Pelvis, CT slice
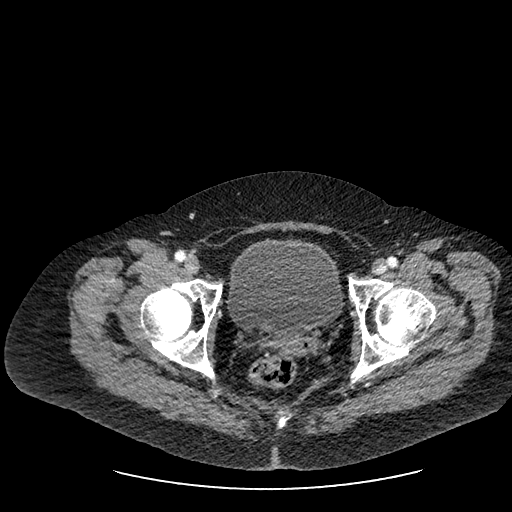 The urinary bladder is at <bbox>227, 242, 342, 337</bbox>.